Cardiac; Image width 400 mm; 320x320 px; MR image; Slice index 46
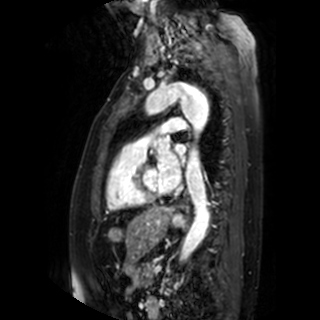
Left atrium — [x1=159, y1=144, x2=186, y2=190].